Brain.
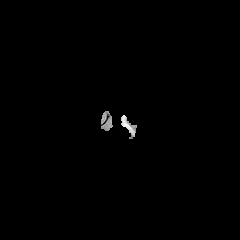
FLAIR MR image.
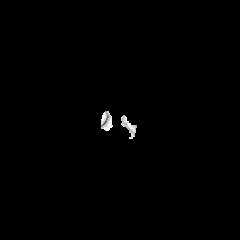
Same slice, T1-weighted MRI.
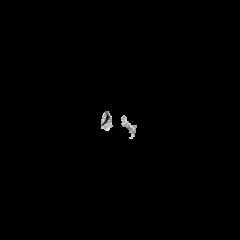
Post-contrast T1-weighted MR.
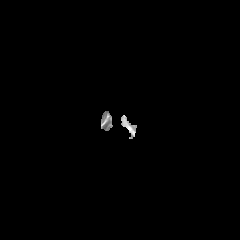
T2-weighted MR image.
The edema is bounded by region(123, 121, 134, 135).